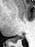

MR | Hippocampus
Segmented structures:
* posterior hippocampus: (9,35,24,42)